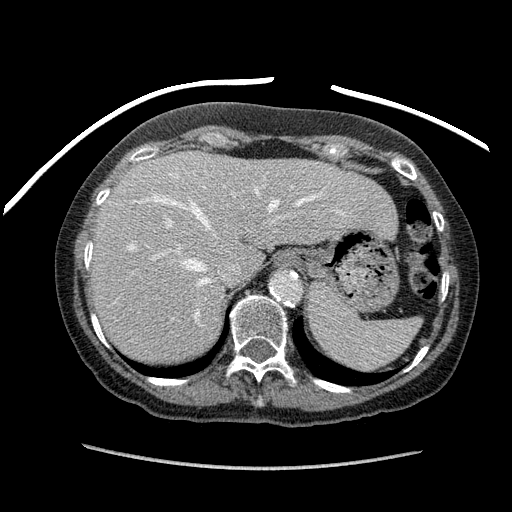
CT slice. Image size 512x512.
liver: (92, 151, 395, 362)